CT scan slice. Liver. Slice index 526. Field of view 438 mm wide, 0.70 mm slice spacing. 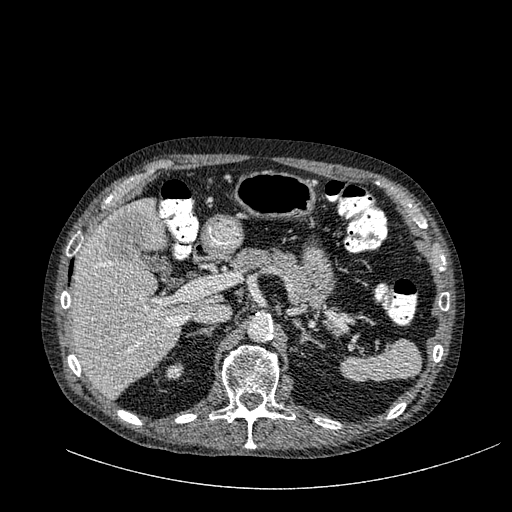

The focal liver lesion is located at l=104, t=211, r=152, b=264. The liver is located at l=71, t=197, r=222, b=398. The kidney is located at l=165, t=363, r=183, b=379.